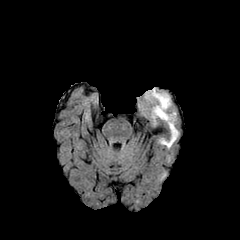
FLAIR MRI.
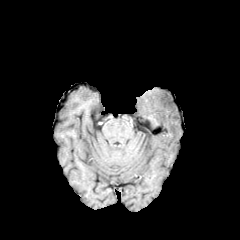
T1-weighted MR image.
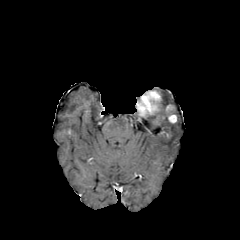
Post-contrast T1-weighted magnetic resonance of the same slice.
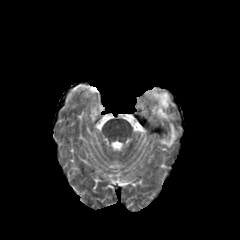
Same slice, T2-weighted MR image.
The edema is located at 154:92:178:147. 2 enhancing tumor regions are bounded by 137:90:161:115, 167:114:176:122.